CT image. Field of view 442x442 mm. Slice 56 of 97. Liver.

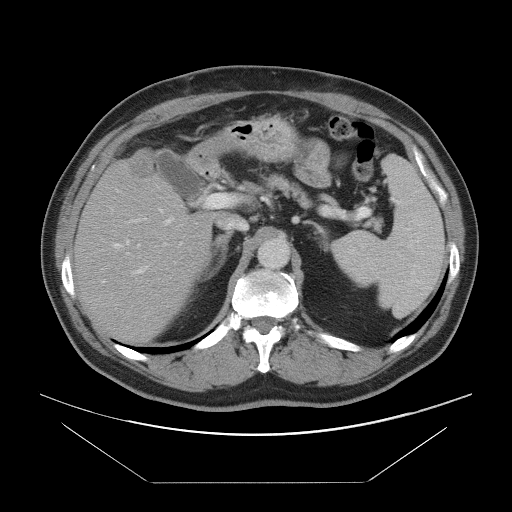

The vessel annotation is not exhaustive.
Hepatic vessel = [130, 219, 139, 221], [136, 266, 147, 272], [180, 242, 181, 244], [165, 218, 172, 223], [159, 209, 162, 211].
Liver tumor = [130, 151, 153, 179].